CT scan slice 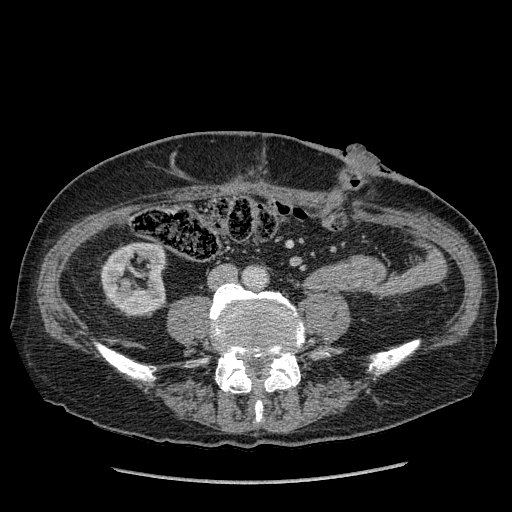 <segmentation>
  <kidney>(101, 243, 164, 314)</kidney>
</segmentation>